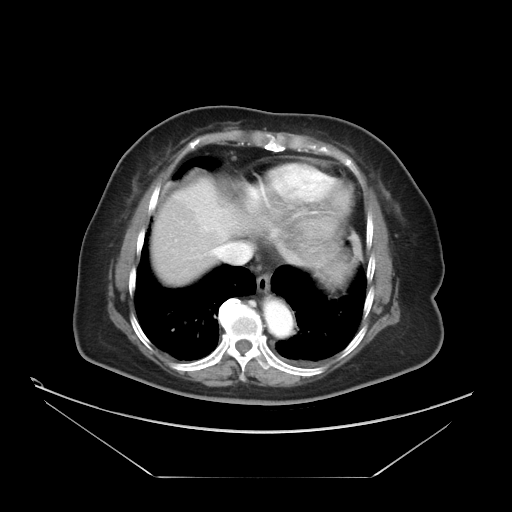 512x512; CT slice
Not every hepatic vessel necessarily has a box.
hepatic vessel: 211:247:223:257